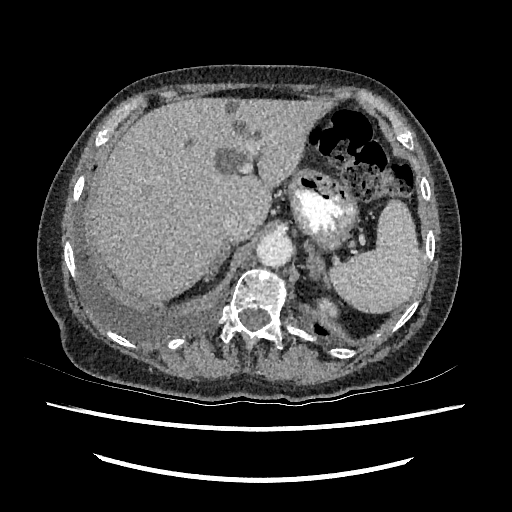

CT scan slice, Liver, Image size 512x512
liver:
  - (left=93, top=98, right=330, bottom=299)
kidney:
  - (left=326, top=301, right=335, bottom=314)
focal_liver_lesion:
  - (left=142, top=188, right=150, bottom=195)
  - (left=227, top=103, right=236, bottom=111)
  - (left=216, top=148, right=247, bottom=173)
  - (left=233, top=123, right=243, bottom=133)